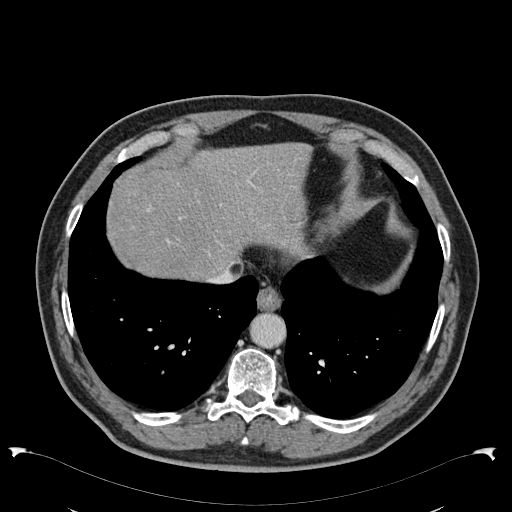
Abdomen. CT image. The liver is bounded by left=109, top=143, right=312, bottom=279.